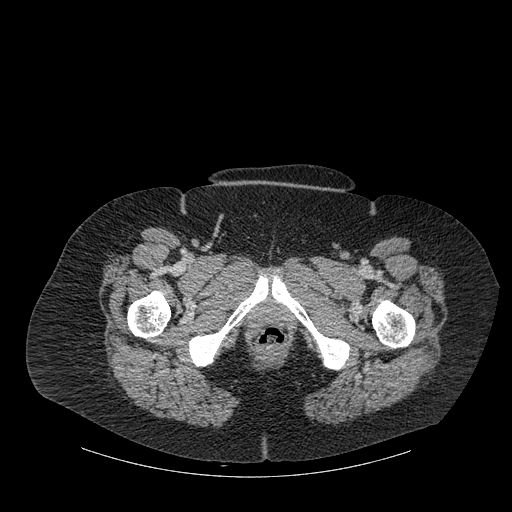

CT image. Annotated regions:
* bone: 189, 275, 268, 366; 272, 276, 349, 369; 372, 300, 415, 347; 127, 291, 170, 337